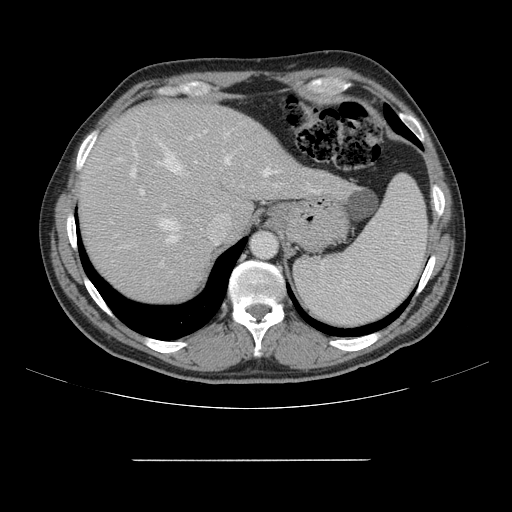 512x512, Liver, CT
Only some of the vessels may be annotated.
hepatic vessel: x1=139, y1=190, x2=143, y2=193; x1=195, y1=161, x2=197, y2=162; x1=306, y1=183, x2=313, y2=191; x1=159, y1=262, x2=163, y2=266; x1=271, y1=184, x2=278, y2=187; x1=264, y1=168, x2=277, y2=175; x1=167, y1=236, x2=176, y2=242; x1=159, y1=219, x2=178, y2=230; x1=120, y1=246, x2=126, y2=247; x1=227, y1=132, x2=229, y2=134; x1=225, y1=155, x2=231, y2=163; x1=189, y1=137, x2=192, y2=138; x1=132, y1=141, x2=136, y2=155; x1=131, y1=168, x2=135, y2=176